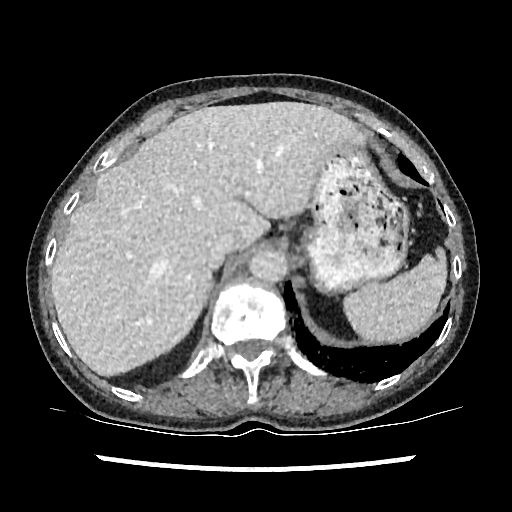

CT scan slice

{
  "liver": [
    "<box>53,103,365,373</box>"
  ]
}